Slice index 32. CT.
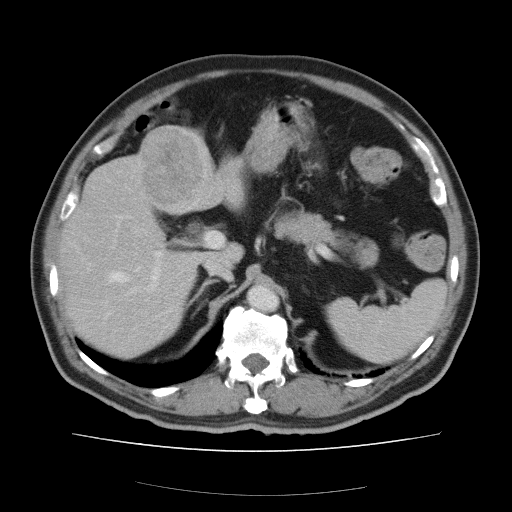
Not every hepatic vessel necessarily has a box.
<segmentation>
  <liver_tumor>x1=143, y1=131, x2=200, y2=203</liver_tumor>
  <hepatic_vessel>x1=205, y1=232, x2=223, y2=247; x1=148, y1=251, x2=164, y2=287; x1=136, y1=268, x2=138, y2=270; x1=108, y1=271, x2=126, y2=281</hepatic_vessel>
</segmentation>